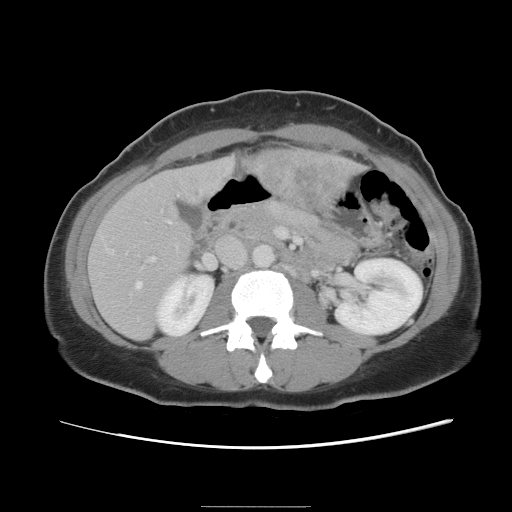
CT scan slice.
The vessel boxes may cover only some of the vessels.
Findings:
- liver tumor: rect(250, 153, 350, 211)
- hepatic vessel: rect(167, 219, 170, 222); rect(148, 256, 154, 260); rect(200, 188, 201, 190); rect(109, 249, 113, 252); rect(211, 238, 246, 268); rect(276, 228, 287, 237); rect(295, 237, 300, 242); rect(135, 282, 140, 287)